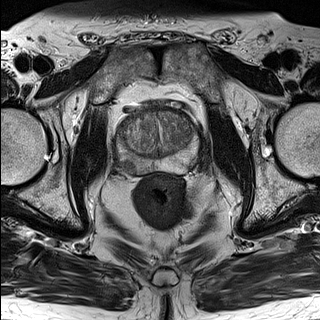
T2-weighted magnetic resonance.
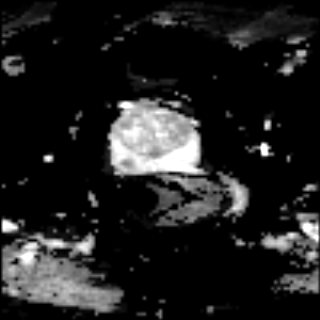
ADC MR of the same slice.
Pelvis. Image size 320x320.
prostate peripheral zone: region(117, 126, 202, 173) | prostate transition zone: region(121, 114, 194, 157)